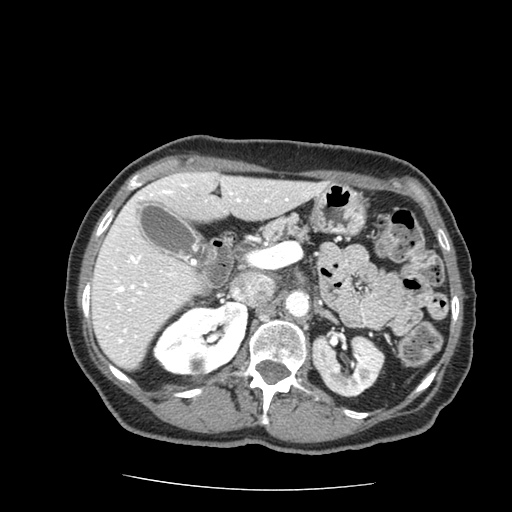
Abdomen | CT slice
Pancreas at 259:213:311:246.